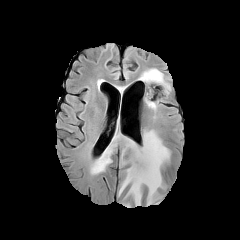
FLAIR MR.
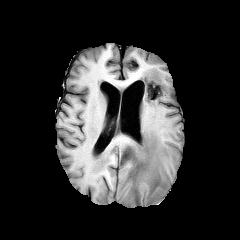
T1-weighted MR of the same slice.
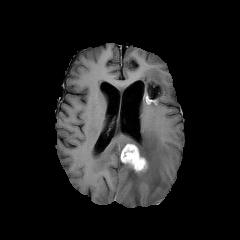
Same slice, post-contrast T1-weighted MR.
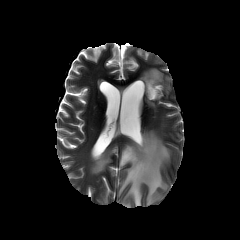
Same slice, T2-weighted magnetic resonance.
Image size 240x240
<segmentation>
  <edema><bbox>91, 131, 121, 173</bbox>, <bbox>140, 68, 165, 84</bbox>, <bbox>118, 130, 170, 207</bbox>, <bbox>146, 96, 155, 109</bbox></edema>
  <non-enhancing_tumor_core><bbox>129, 162, 149, 179</bbox></non-enhancing_tumor_core>
  <enhancing_tumor><bbox>121, 144, 147, 172</bbox></enhancing_tumor>
</segmentation>